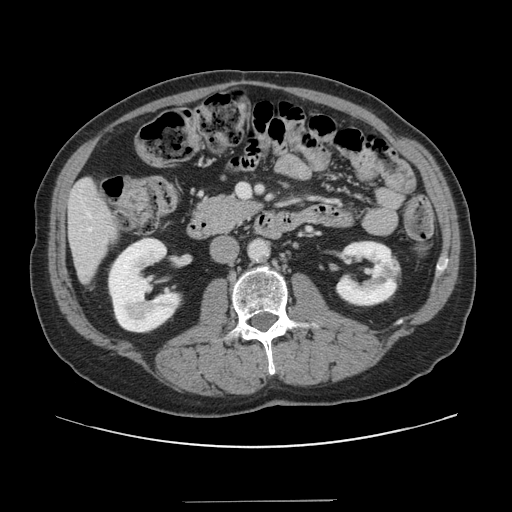 CT

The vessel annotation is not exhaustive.
The hepatic vessel is bounded by 238 184 249 196.